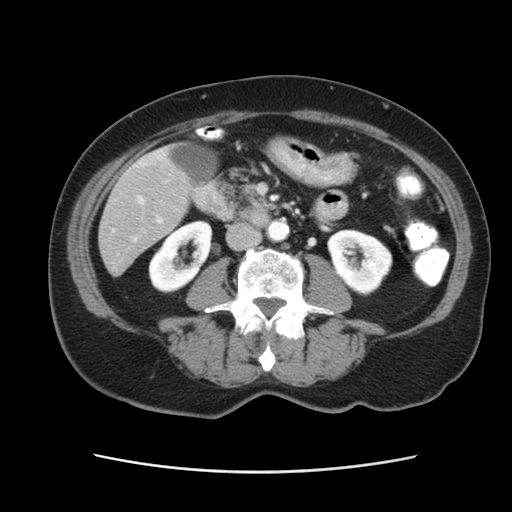
CT
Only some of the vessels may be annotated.
<segmentation>
  <hepatic_vessel>(left=137, top=197, right=143, bottom=203), (left=157, top=218, right=161, bottom=222)</hepatic_vessel>
</segmentation>